Abdomen. CT slice. Slice 256 of 391.

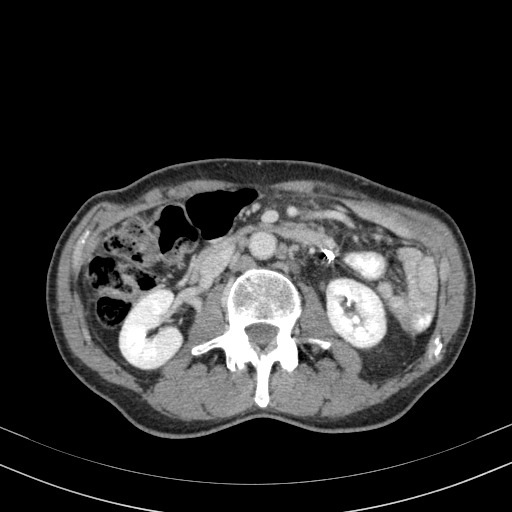 {"kidney": ["l=120, t=290, r=181, b=368", "l=327, t=279, r=384, b=346"]}